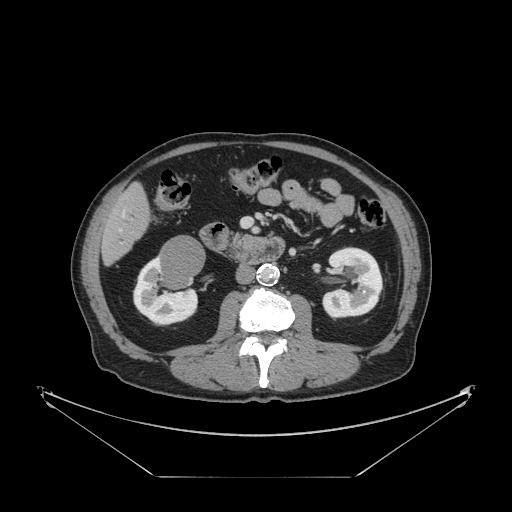
Abdomen, CT image

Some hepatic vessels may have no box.
<segmentation>
  <hepatic_vessel>122:211:123:216</hepatic_vessel>
</segmentation>